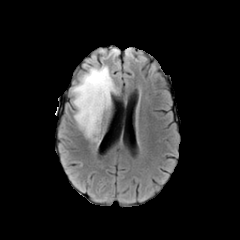
FLAIR MR.
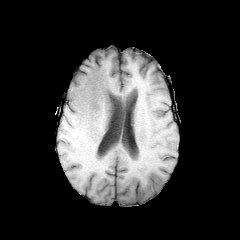
Same slice, T1-weighted magnetic resonance.
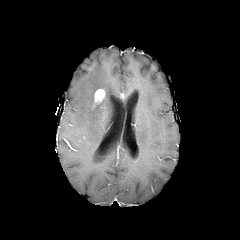
Same slice, post-contrast T1-weighted MR.
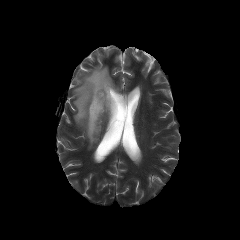
Same slice, T2-weighted MRI.
{"enhancing_tumor": ["rect(94, 89, 105, 103)"], "edema": ["rect(71, 63, 118, 143)"]}